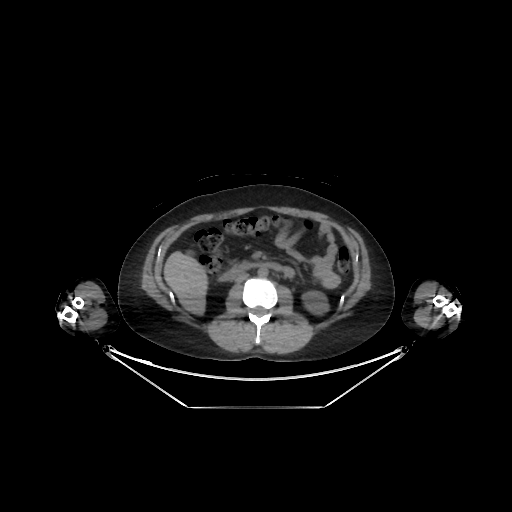

Computed tomography, Liver
The kidney appears at (x1=301, y1=290, x2=329, y2=315). The liver lies within (x1=164, y1=252, x2=207, y2=313).